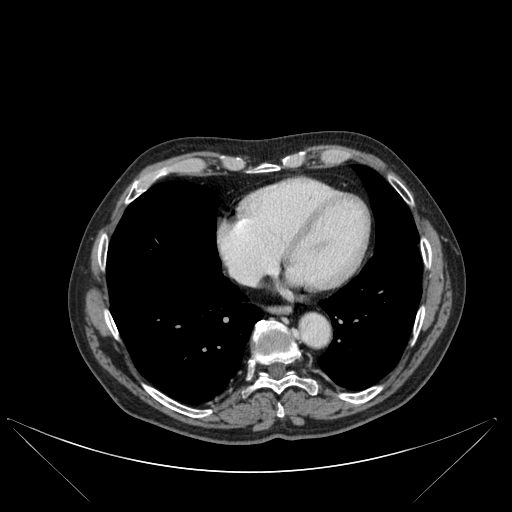 512x512. CT slice.
Annotated regions:
- lung: 318 164 421 389, 106 181 262 404
- bone: 143 385 211 417, 298 357 307 372, 414 307 424 337, 104 311 117 337, 339 387 381 403, 245 320 299 379, 399 183 412 203, 98 234 107 267, 421 238 431 266, 250 371 317 393, 277 404 283 416, 126 173 160 203, 256 165 278 172